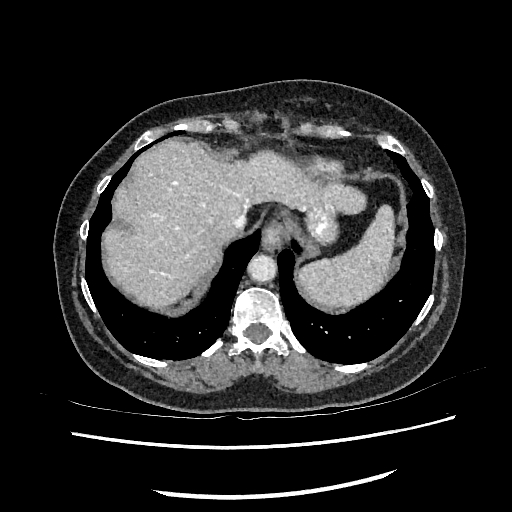
Computed tomography, Liver, Image size 512x512
The liver appears at <box>104,141,364,305</box>.